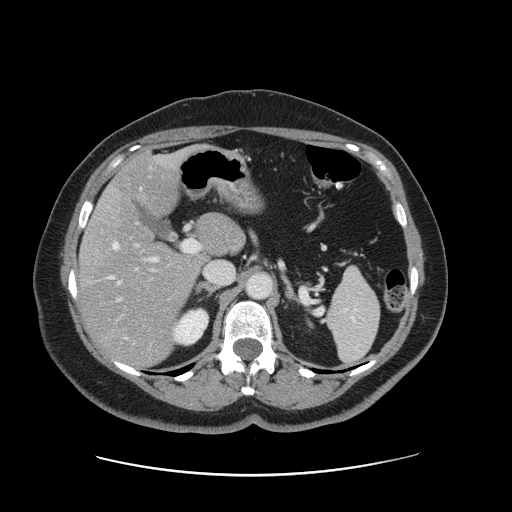
Liver, Image size 512x512, CT scan slice

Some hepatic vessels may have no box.
Hepatic vessel at 136, 244, 138, 246; 113, 243, 118, 248; 148, 257, 158, 261; 117, 298, 121, 300; 153, 269, 154, 270; 109, 275, 113, 278; 136, 268, 137, 270; 118, 281, 120, 284.